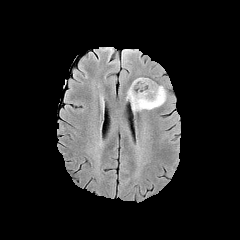
FLAIR MR.
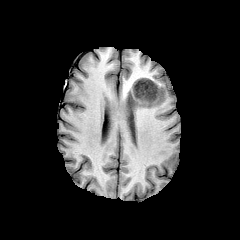
T1-weighted MR image of the same slice.
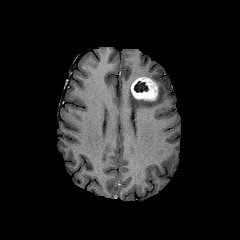
Same slice, post-contrast T1-weighted MRI.
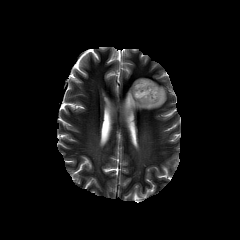
T2-weighted MRI.
240x240 px.
Annotated regions:
- edema: 126,85,166,114
- enhancing tumor: 130,77,157,100
- non-enhancing tumor core: 137,88,159,102; 134,81,148,92